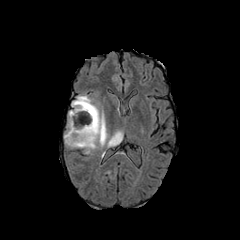
FLAIR MR image.
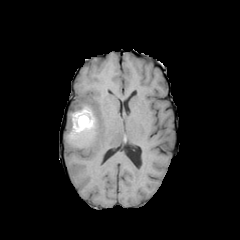
Same slice, T1-weighted MRI.
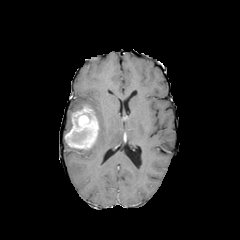
Post-contrast T1-weighted MRI.
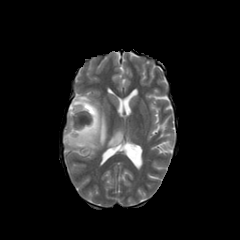
Same slice, T2-weighted MRI.
Head, 240x240 px
Annotated regions:
• non-enhancing tumor core: left=73, top=104, right=87, bottom=112; left=71, top=128, right=85, bottom=140
• edema: left=69, top=95, right=123, bottom=154
• enhancing tumor: left=65, top=107, right=99, bottom=149